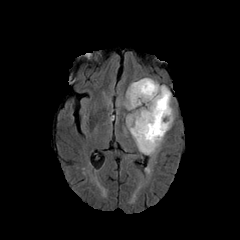
FLAIR MR image.
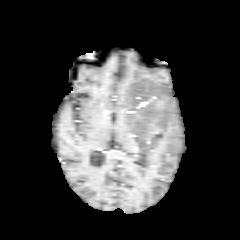
T1-weighted magnetic resonance.
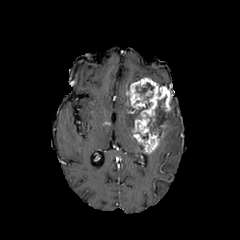
Post-contrast T1-weighted MR image.
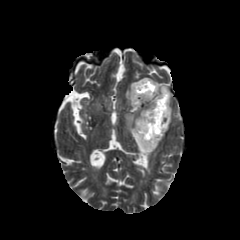
Same slice, T2-weighted MRI.
Head
The edema lies within [123,81,175,157]. The enhancing tumor is bounded by [126,78,170,152]. 2 non-enhancing tumor core regions appear at [136,83,153,110], [146,95,169,134].